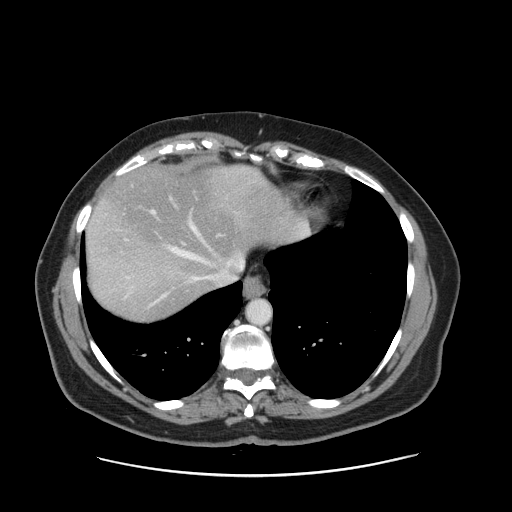

Abdomen, CT scan slice

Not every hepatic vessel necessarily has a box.
Hepatic vessel: <bbox>194, 277, 198, 280</bbox>, <bbox>170, 197, 171, 199</bbox>, <bbox>150, 303, 153, 305</bbox>, <bbox>154, 301, 156, 302</bbox>, <bbox>151, 210, 155, 213</bbox>, <bbox>157, 294, 166, 300</bbox>.